Slice 115 of 155. Field of view 240 mm wide, 1.00 mm slice spacing.
FLAIR magnetic resonance.
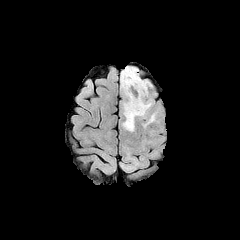
T1-weighted magnetic resonance.
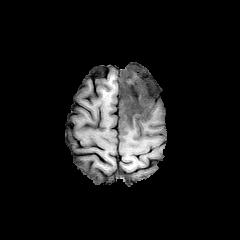
Post-contrast T1-weighted MRI.
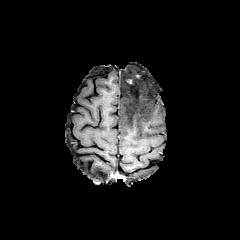
T2-weighted MRI.
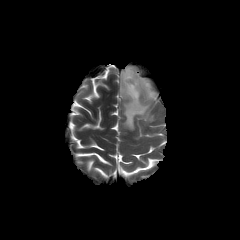
The non-enhancing tumor core is located at (x1=125, y1=77, x2=145, y2=120). The edema is bounded by (x1=120, y1=66, x2=155, y2=131).